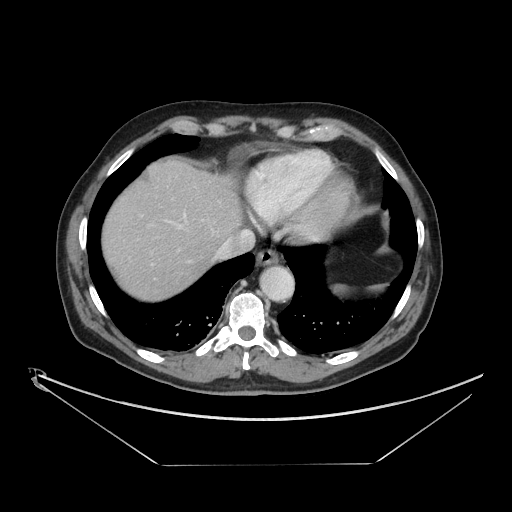 CT image. 512x512 px.
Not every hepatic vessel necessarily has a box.
Annotated regions:
- hepatic vessel: {"x1": 183, "y1": 213, "x2": 185, "y2": 216}, {"x1": 178, "y1": 225, "x2": 180, "y2": 228}